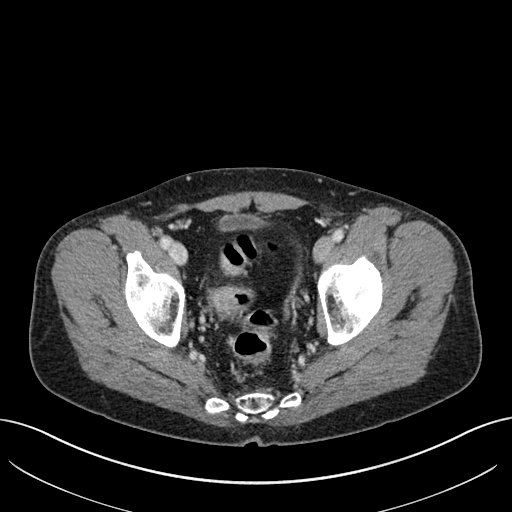 Computed tomography
{
  "colon_tumor": [
    "x1=208 y1=286 x2=251 y2=314",
    "x1=233 y1=244 x2=247 y2=260",
    "x1=220 y1=255 x2=244 y2=275"
  ]
}